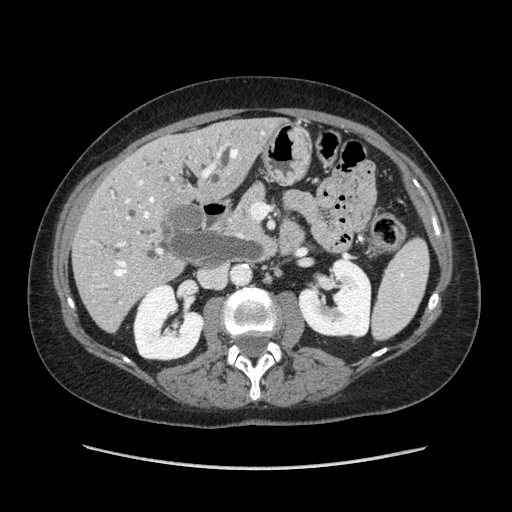

Computed tomography

Pancreas at region(227, 180, 269, 239).